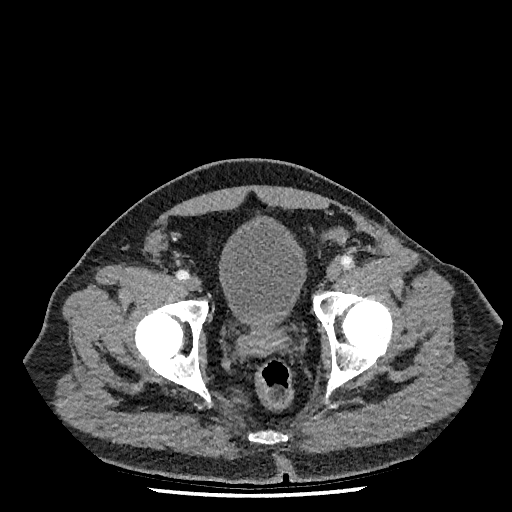

CT scan slice; 512x512

The urinary bladder lies within box(218, 219, 307, 324).